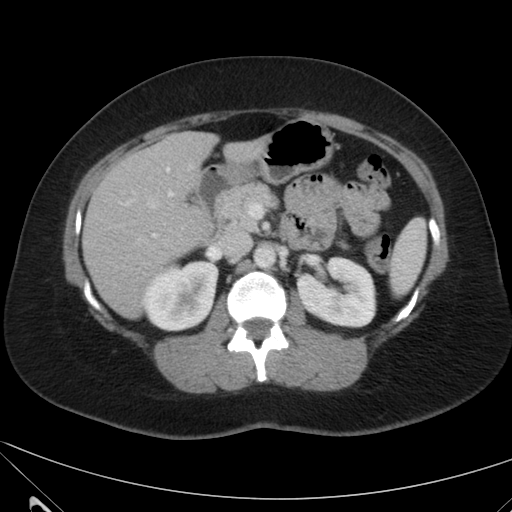

Computed tomography. Liver = (82,133,217,316), (224,139,267,165).
Kidney = (299,258,374,325), (144,262,216,329).